Slice 426 of 624, Computed tomography, Abdomen, Image width 350 mm

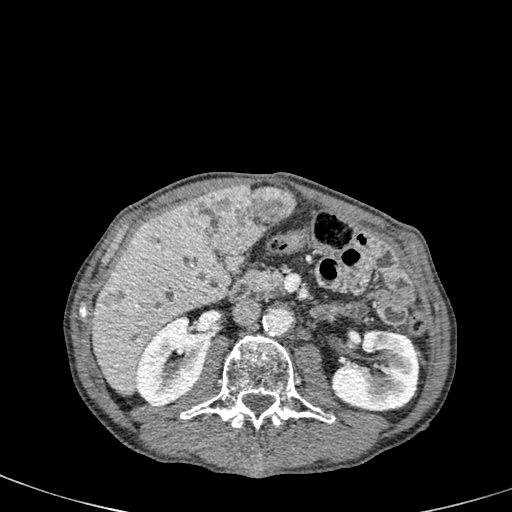
2 focal liver lesion regions are located at x1=197, y1=186, x2=294, y2=254; x1=104, y1=288, x2=123, y2=303. 2 kidney regions are bounded by x1=333, y1=331, x2=418, y2=410; x1=135, y1=314, x2=212, y2=406. The liver is located at x1=92, y1=198, x2=231, y2=395.